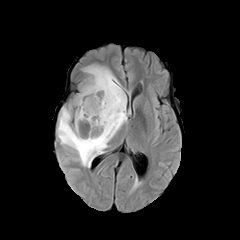
FLAIR MR.
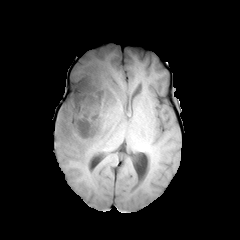
Same slice, T1-weighted MR.
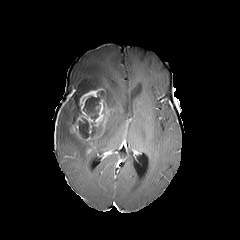
Post-contrast T1-weighted magnetic resonance.
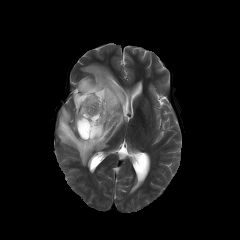
T2-weighted magnetic resonance.
{"edema": ["bbox(56, 64, 130, 167)"], "enhancing_tumor": ["bbox(72, 88, 107, 132)"], "non-enhancing_tumor_core": ["bbox(83, 96, 99, 119)", "bbox(74, 84, 111, 139)"]}